Brain, Image size 240x240
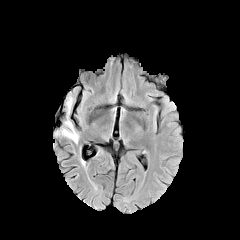
FLAIR MR.
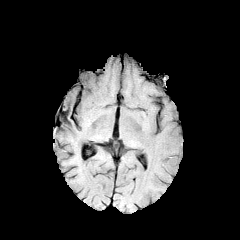
T1-weighted MR image of the same slice.
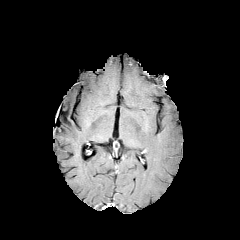
Post-contrast T1-weighted MRI of the same slice.
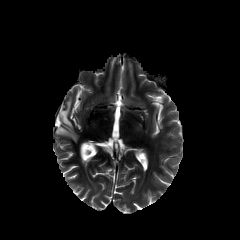
T2-weighted MR.
Edema: bounding box 56 118 79 142, 66 96 73 111.